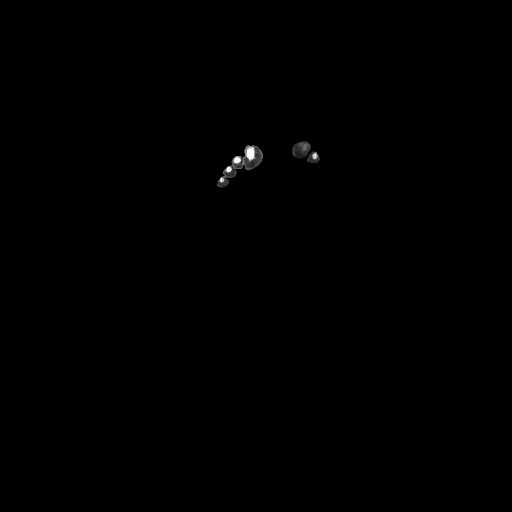
CT
- bone: 247 149 253 159